FLAIR MR image.
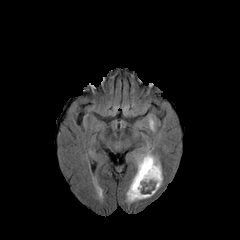
T1-weighted magnetic resonance.
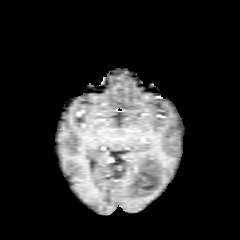
Post-contrast T1-weighted MR.
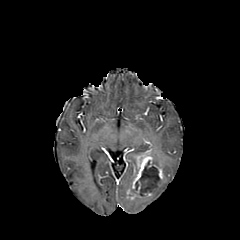
T2-weighted MRI.
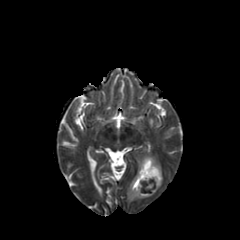
Image size 240x240. Head.
non-enhancing tumor core: 139,166,160,195 | edema: 145,141,161,167; 126,164,140,202; 151,180,162,195 | enhancing tumor: 158,168,162,179; 143,191,151,196; 131,151,155,199